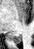 Image size 34x49 | MRI slice
The posterior hippocampus appears at 11:35:21:43.